CT slice
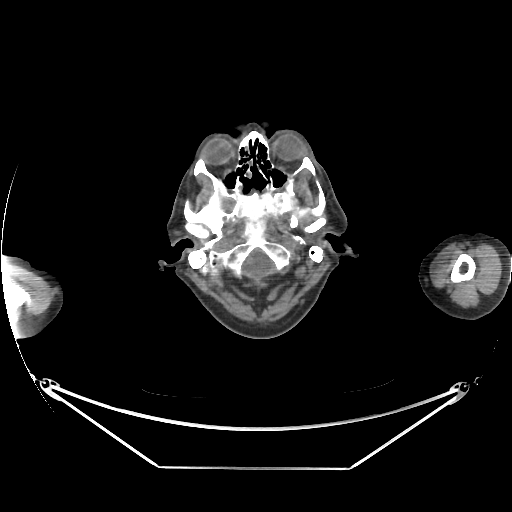
The brain lies within bbox=[241, 247, 275, 280].